Slice index 99. Brain. Field of view 240x240 mm. 240x240 px.
FLAIR magnetic resonance.
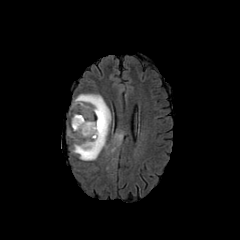
T1-weighted magnetic resonance.
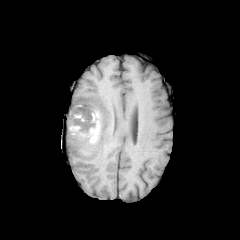
Post-contrast T1-weighted MR image.
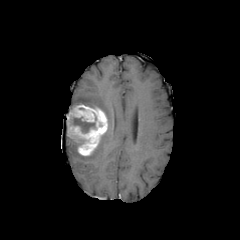
T2-weighted MR.
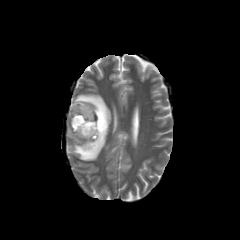
The enhancing tumor is located at 67 104 108 156. The edema lies within 71 93 111 160. The non-enhancing tumor core lies within 71 116 95 132.